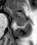 MRI | 37x45
{"anterior_hippocampus": ["6:7:25:19"], "posterior_hippocampus": ["14:20:25:25"]}